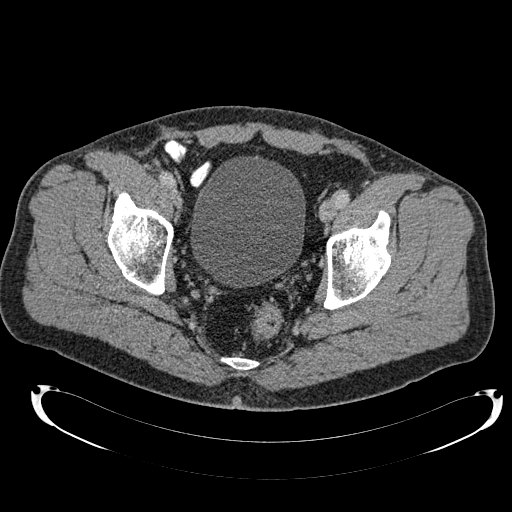
CT slice

Urinary bladder: (190,155,305,286).